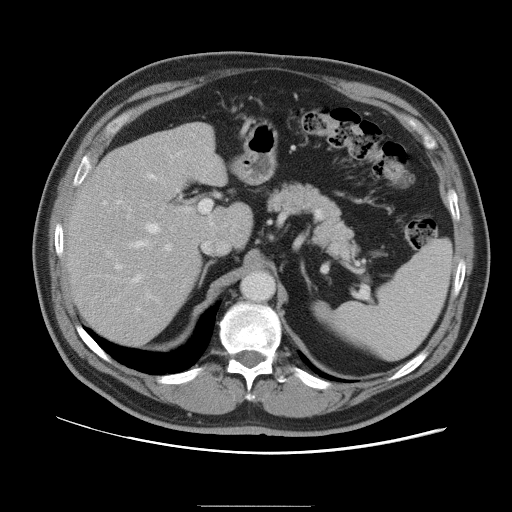
Liver; Computed tomography; Image size 512x512

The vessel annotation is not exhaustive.
partial: true
hepatic_vessel:
  # 15 of 20 shown
  - bbox=[160, 179, 163, 183]
  - bbox=[146, 223, 159, 232]
  - bbox=[165, 244, 171, 249]
  - bbox=[107, 251, 110, 255]
  - bbox=[147, 173, 155, 179]
  - bbox=[129, 240, 149, 247]
  - bbox=[208, 216, 213, 225]
  - bbox=[117, 200, 120, 203]
  - bbox=[133, 274, 141, 281]
  - bbox=[116, 264, 120, 268]
  - bbox=[223, 224, 226, 226]
  - bbox=[168, 150, 183, 159]
  - bbox=[127, 215, 129, 218]
  - bbox=[146, 291, 159, 303]
  - bbox=[103, 201, 105, 204]